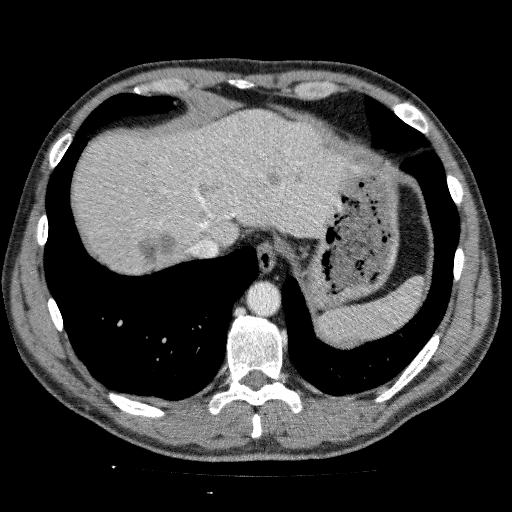

CT image | Abdomen
The liver appears at bbox=[73, 109, 344, 275]. 5 liver lesion regions are located at bbox=[265, 171, 281, 185]; bbox=[138, 159, 149, 168]; bbox=[293, 167, 304, 182]; bbox=[199, 181, 223, 194]; bbox=[136, 232, 178, 269].